FLAIR MR.
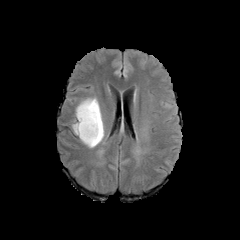
T1-weighted MR.
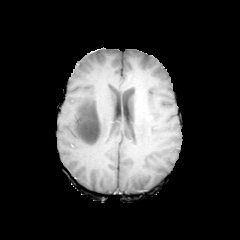
Post-contrast T1-weighted MR.
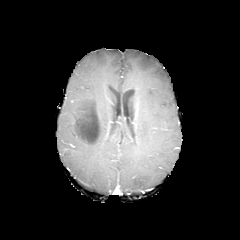
T2-weighted magnetic resonance.
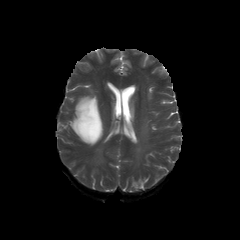
edema:
  - [x1=69, y1=94, x2=107, y2=147]
non-enhancing_tumor_core:
  - [x1=78, y1=104, x2=101, y2=141]